Head; Image width 240 mm
FLAIR MR image.
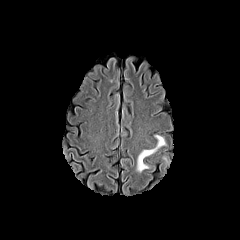
T1-weighted MR.
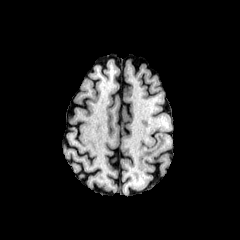
Post-contrast T1-weighted MR.
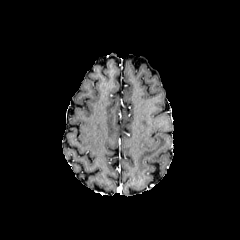
T2-weighted MRI.
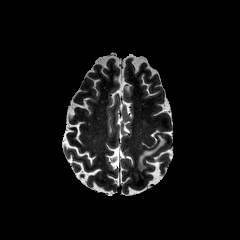
edema:
  - (136,135,165,172)